Computed tomography, Abdomen
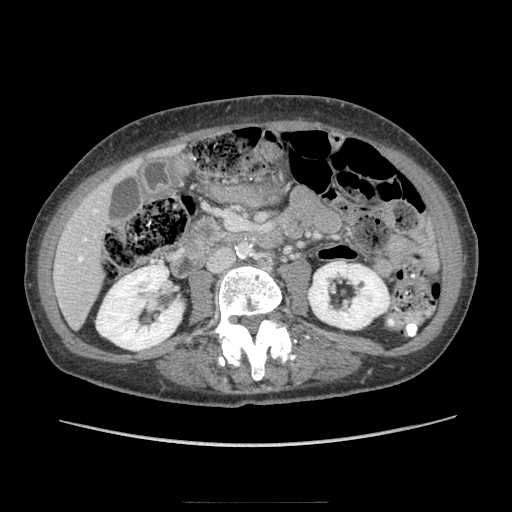

Segmented structures:
* pancreas: rect(185, 216, 229, 259)
* pancreatic tumor: rect(195, 223, 217, 242)